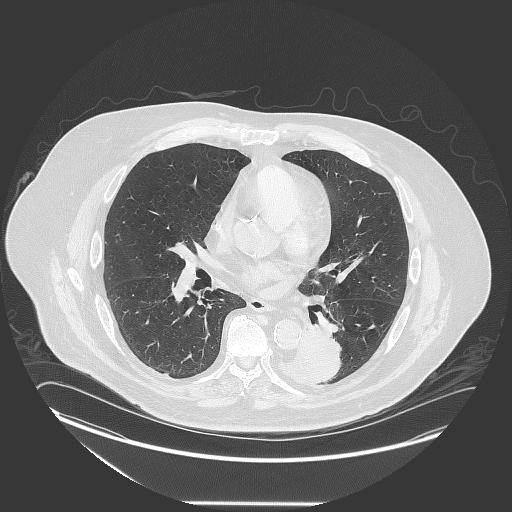 Chest | CT image
lung_tumor:
  - 285:325:343:385